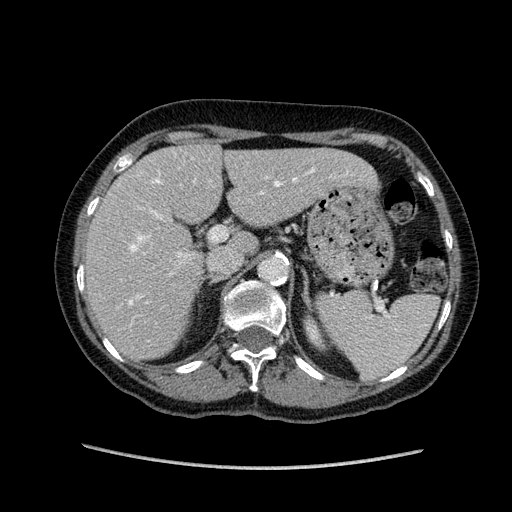

CT slice. Image size 512x512. {
  "liver": [
    "86, 145, 371, 356"
  ],
  "kidney": [
    "307, 327, 317, 339"
  ]
}